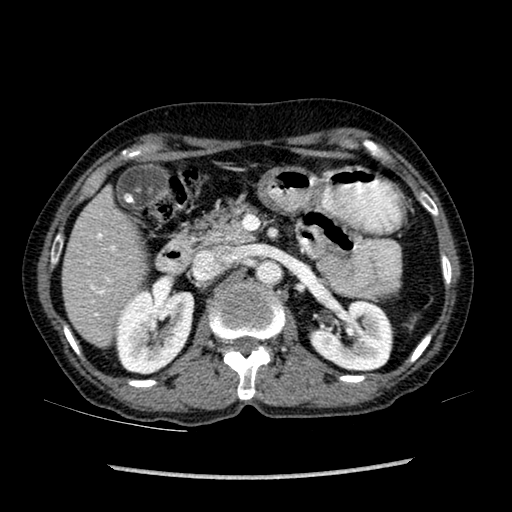 CT image
2 kidney regions are located at x1=312, y1=302, x2=390, y2=369; x1=116, y1=282, x2=193, y2=373. The liver lies within x1=62, y1=205, x2=141, y2=337.